Slice 48 of 82. CT image.
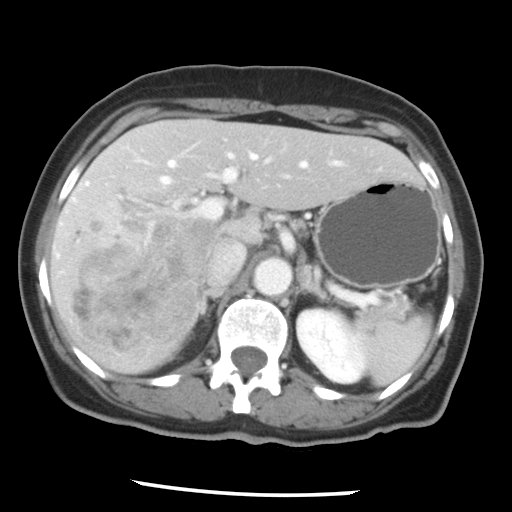
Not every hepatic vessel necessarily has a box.
Liver tumor: bounding box box(67, 218, 216, 350).
Hepatic vessel: bounding box box(215, 244, 243, 277); box(158, 176, 171, 186); box(207, 174, 216, 176); box(167, 158, 176, 167); box(222, 165, 236, 181); box(249, 152, 257, 159); box(83, 180, 90, 188); box(230, 154, 231, 156); box(300, 161, 306, 167); box(334, 161, 339, 163); box(192, 199, 222, 218); box(61, 230, 68, 236).